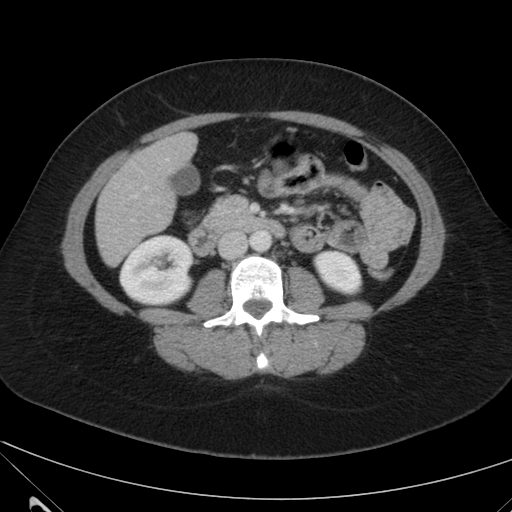 CT image.

Liver: bounding box box(96, 132, 196, 266).
Kidney: bounding box box(316, 252, 359, 291); box(121, 236, 189, 303).